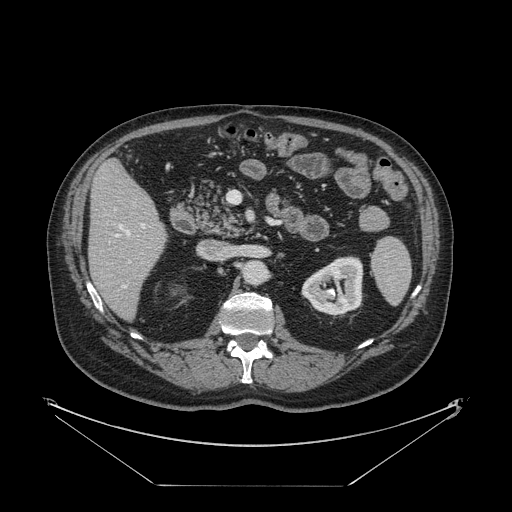
CT image, Abdomen
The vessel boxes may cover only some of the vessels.
Hepatic vessel at (x1=128, y1=260, x2=129, y2=261), (x1=140, y1=224, x2=143, y2=226), (x1=114, y1=208, x2=115, y2=210).